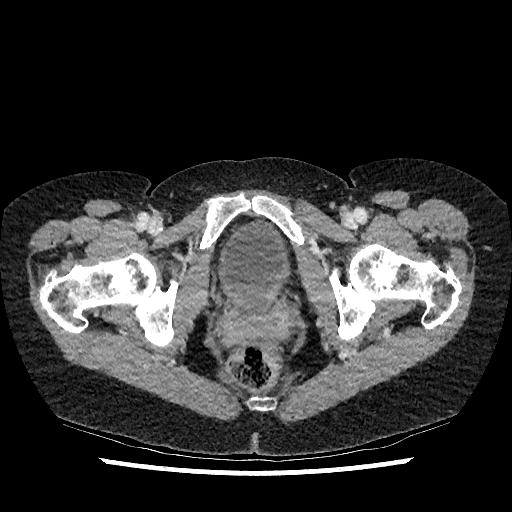

Computed tomography, 512x512 px, Pelvis
The urinary bladder is at left=212, top=215, right=292, bottom=293.